Computed tomography. Abdomen.
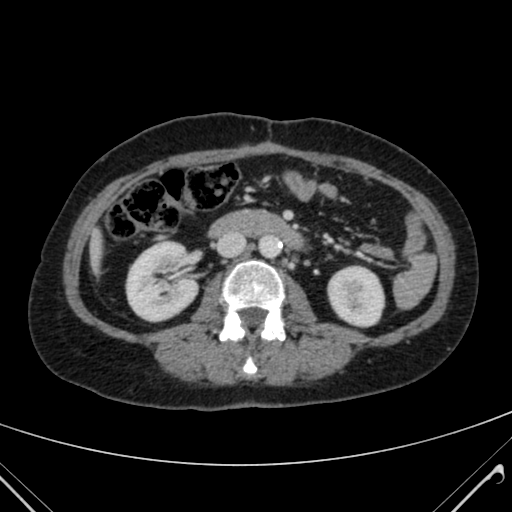 - kidney: 127, 242, 196, 320; 329, 267, 382, 325
- liver: 94, 232, 104, 268